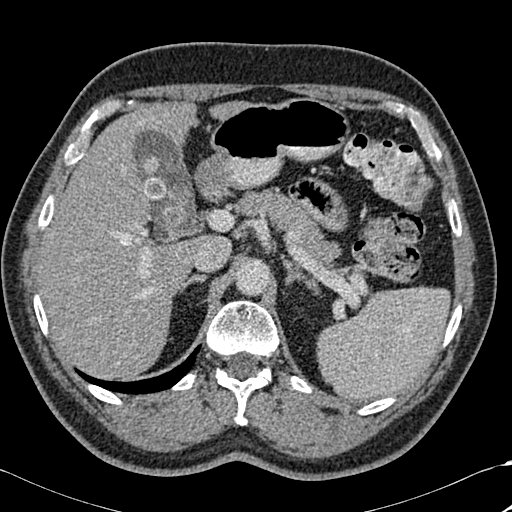 Liver. CT slice.
<segmentation>
  <bone>left=89, top=385, right=120, bottom=404; left=39, top=196, right=53, bottom=227; left=444, top=306, right=461, bottom=345; left=173, top=374, right=194, bottom=390; left=207, top=301, right=278, bottom=424; left=67, top=115, right=96, bottom=161; left=34, top=295, right=47, bottom=333; left=359, top=398, right=393, bottom=414; left=449, top=201, right=461, bottom=235; left=291, top=377, right=311, bottom=392</bone>
  <lung>left=75, top=345, right=200, bottom=394</lung>
  <liver>left=40, top=105, right=195, bottom=379</liver>
</segmentation>